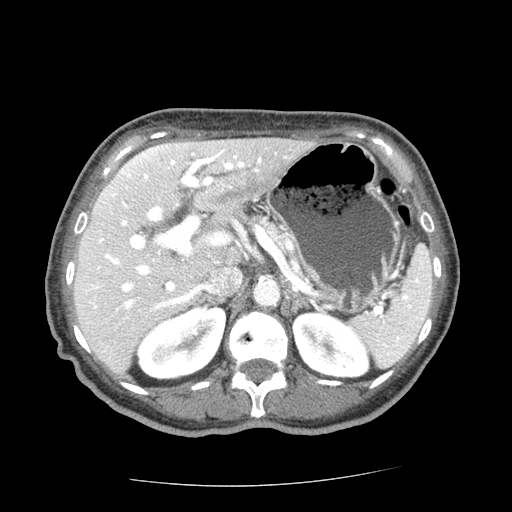

CT | 512x512
{
  "pancreas": [
    "bbox=[256, 216, 285, 249]"
  ]
}